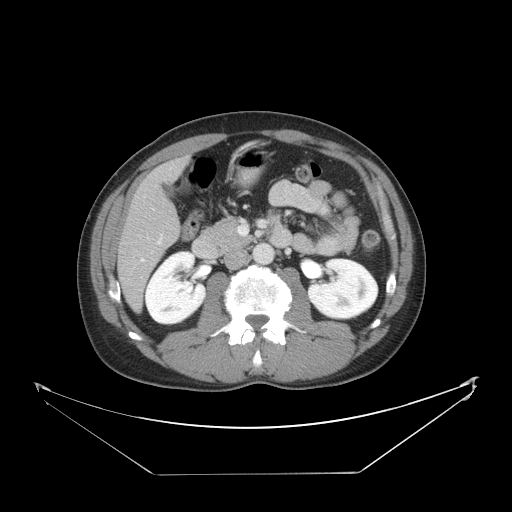

CT, Image size 512x512, Abdomen
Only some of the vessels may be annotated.
* hepatic vessel: x1=157 y1=233 x2=163 y2=244, x1=152 y1=208 x2=154 y2=209, x1=141 y1=258 x2=144 y2=261